Image size 240x240, Field of view 240x240 mm
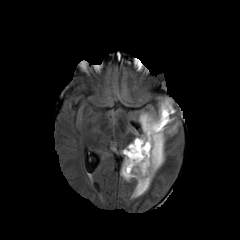
FLAIR MRI.
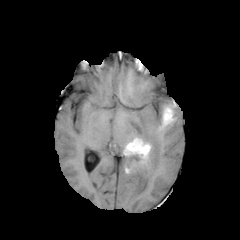
T1-weighted MR image of the same slice.
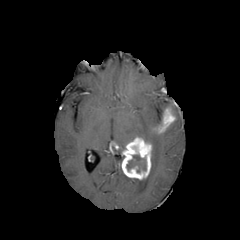
Post-contrast T1-weighted magnetic resonance.
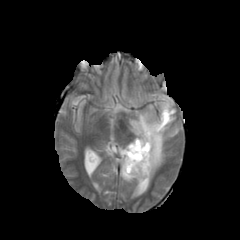
T2-weighted magnetic resonance.
Edema: bounding box [158, 97, 170, 117], [120, 105, 178, 197].
Non-enhancing tumor core: bounding box [154, 113, 162, 131], [127, 155, 145, 172].
Enhancing tumor: bounding box [160, 107, 174, 131], [122, 138, 151, 179].